Field of view 351x351 mm; Thorax; Computed tomography; Slice index 492 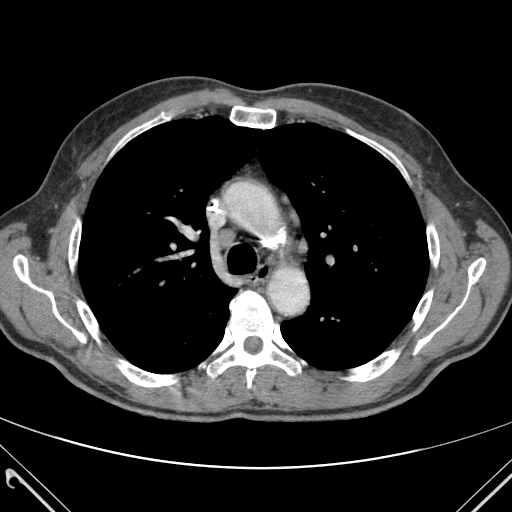

Bone = rect(414, 293, 467, 354); rect(230, 106, 276, 128); rect(427, 225, 439, 266); rect(347, 350, 399, 381); rect(115, 112, 170, 149); rect(413, 291, 432, 330); rect(468, 258, 485, 287); rect(13, 255, 85, 342); rect(77, 301, 99, 341); rect(207, 291, 300, 387); rect(69, 220, 80, 269); rect(118, 360, 176, 386); rect(348, 130, 406, 176).
Lung = rect(79, 116, 428, 373).